Image size 240x240. Slice index 75. Head.
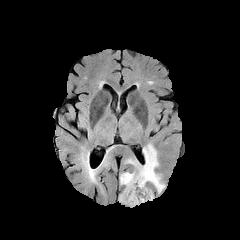
FLAIR MRI.
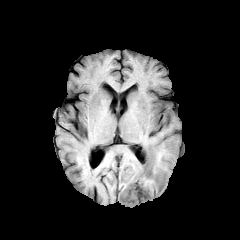
Same slice, T1-weighted MR.
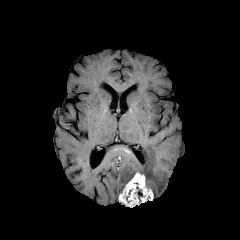
Post-contrast T1-weighted MR of the same slice.
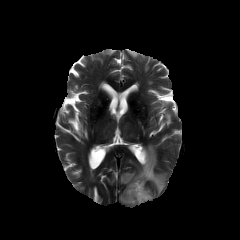
T2-weighted MR of the same slice.
2 edema regions are bounded by <bbox>119, 171, 135, 184</bbox>, <bbox>124, 143, 165, 193</bbox>. The enhancing tumor is at <bbox>119, 172, 153, 206</bbox>.